Brain
FLAIR MRI.
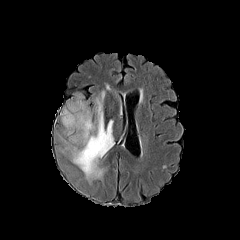
T1-weighted MR.
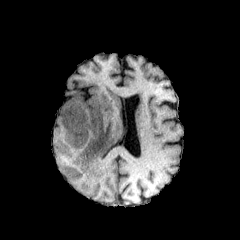
Post-contrast T1-weighted MRI.
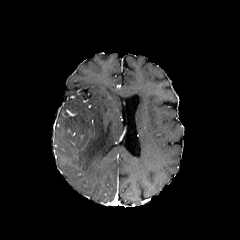
T2-weighted magnetic resonance.
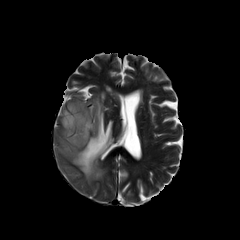
• edema: box(59, 85, 114, 182)